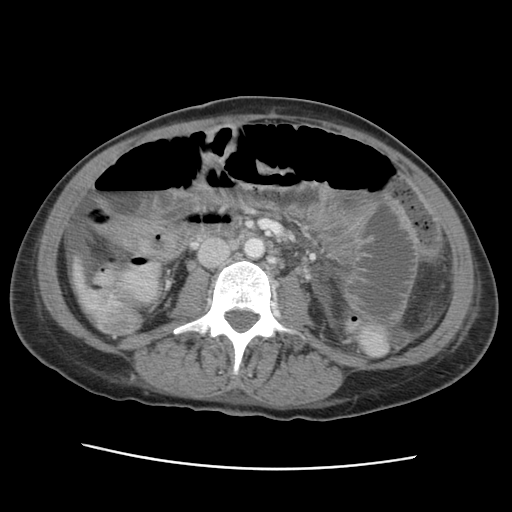
CT

The liver is located at region(74, 264, 85, 292).